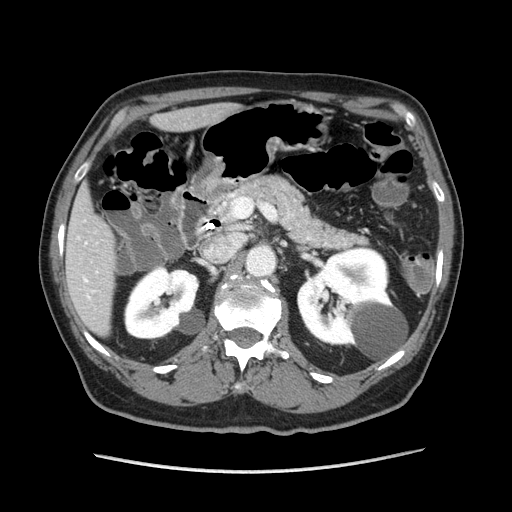
CT image; 512x512
Pancreas at left=233, top=175, right=365, bottom=249.